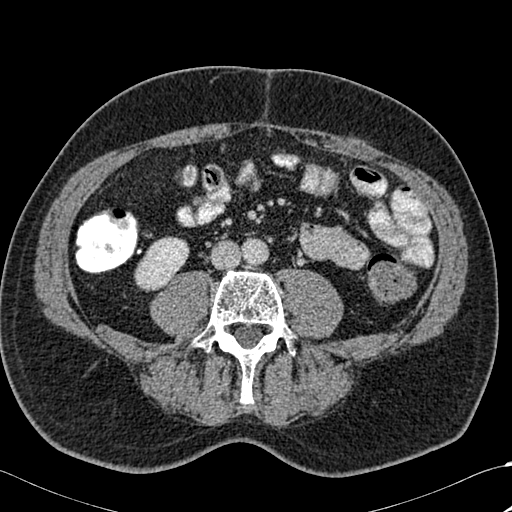

CT scan slice, 512x512 px

bone:
  - region(191, 270, 295, 403)
kidney:
  - region(136, 238, 188, 289)